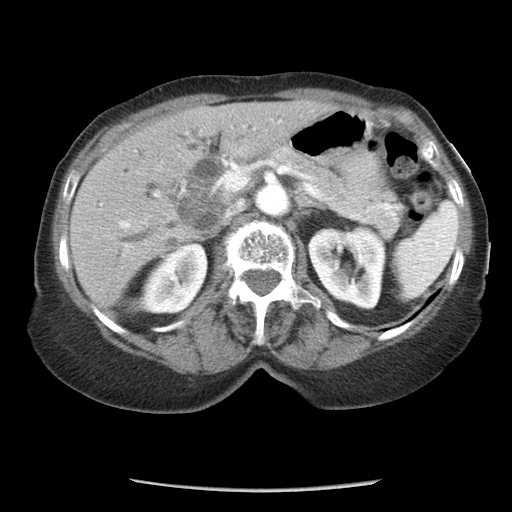
CT scan slice.
pancreas: (267,148,401,239)